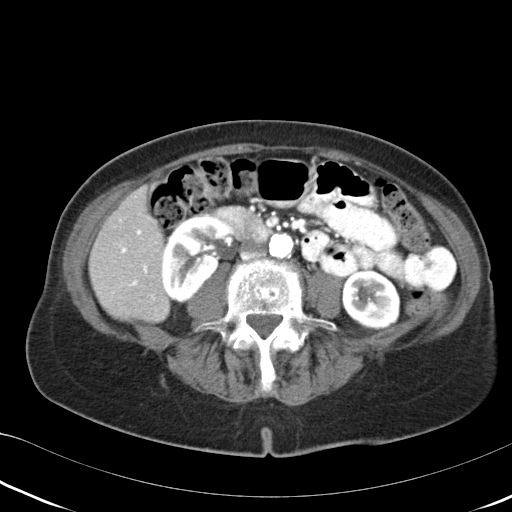

Abdomen. CT slice.
pancreas:
  - (left=217, top=205, right=271, bottom=244)